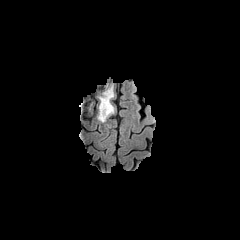
FLAIR magnetic resonance.
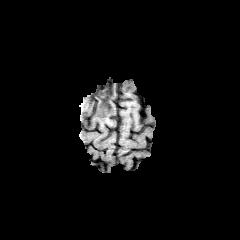
T1-weighted MR.
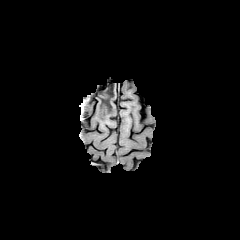
Post-contrast T1-weighted MR image.
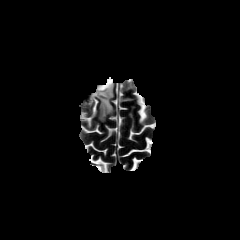
T2-weighted MR of the same slice.
edema:
  - rect(93, 83, 115, 125)